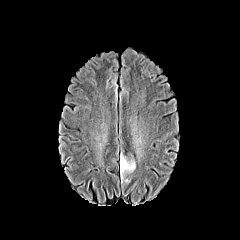
FLAIR MR image.
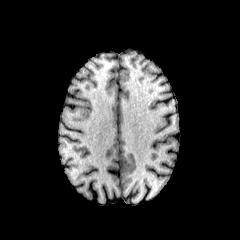
T1-weighted MR image of the same slice.
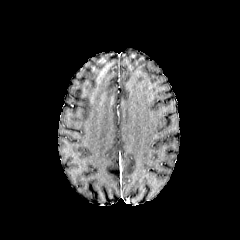
Post-contrast T1-weighted magnetic resonance of the same slice.
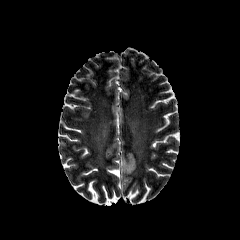
Same slice, T2-weighted MR.
Brain
Edema = x1=120 y1=159 x2=135 y2=173.